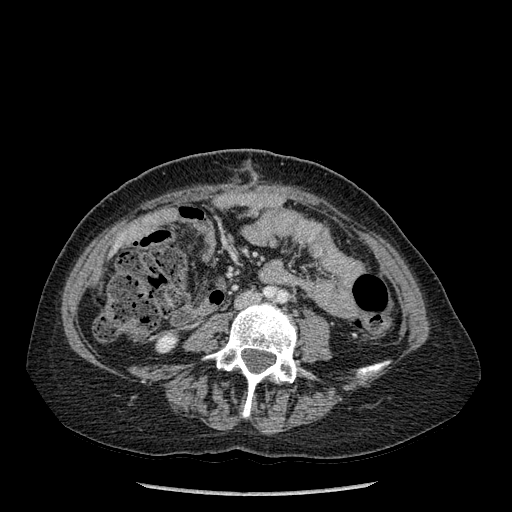 CT scan slice. 512x512. Liver. The kidney is bounded by bbox(157, 335, 175, 351). The liver is at bbox(110, 238, 122, 250). 2 bone regions are bounded by bbox(205, 303, 301, 417); bbox(357, 361, 389, 377).